Slice 74/155.
FLAIR MR.
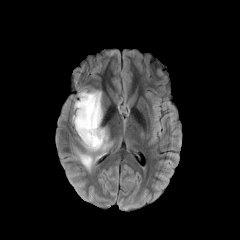
T1-weighted MR.
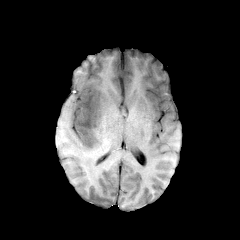
Post-contrast T1-weighted MR.
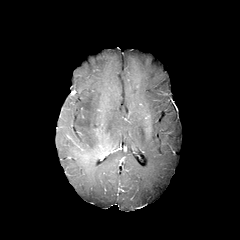
T2-weighted MR image.
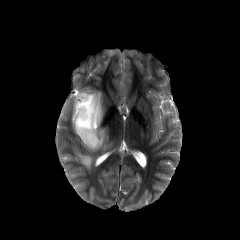
{"edema": ["72,88,107,170"]}